CT scan slice; Slice 22 of 34; 512x512 px
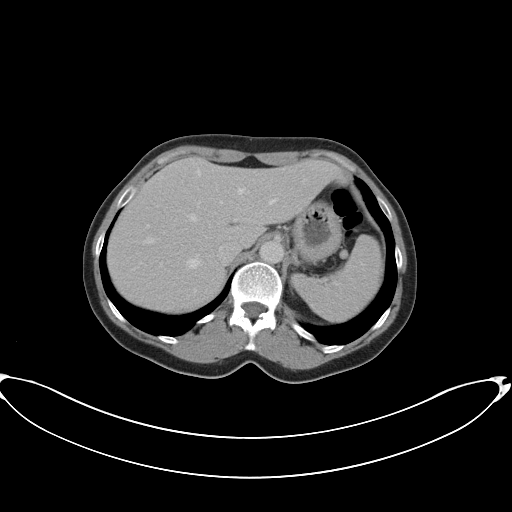 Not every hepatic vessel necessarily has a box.
5 hepatic vessel regions are bounded by {"x1": 191, "y1": 216, "x2": 194, "y2": 219}, {"x1": 148, "y1": 240, "x2": 152, "y2": 241}, {"x1": 268, "y1": 198, "x2": 276, "y2": 204}, {"x1": 191, "y1": 260, "x2": 195, "y2": 266}, {"x1": 237, "y1": 187, "x2": 247, "y2": 194}.